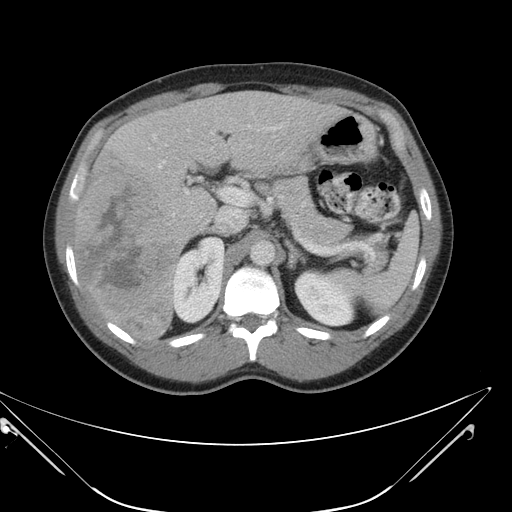 Abdomen, CT, 512x512
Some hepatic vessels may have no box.
{"liver_tumor": ["bbox=[75, 150, 180, 340]"], "hepatic_vessel": ["bbox=[153, 134, 155, 140]", "bbox=[185, 190, 188, 193]", "bbox=[158, 160, 164, 167]", "bbox=[265, 125, 281, 129]", "bbox=[220, 226, 222, 229]", "bbox=[187, 129, 189, 131]", "bbox=[216, 208, 243, 229]"]}